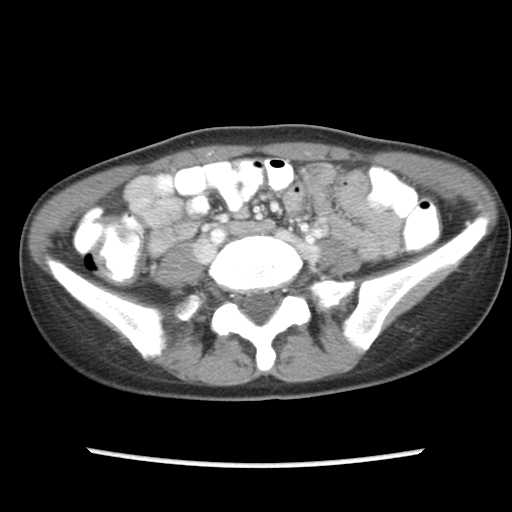
CT. Findings:
* colon tumor: x1=96 y1=257 x2=142 y2=286